Abdomen. CT. Slice 16/44.
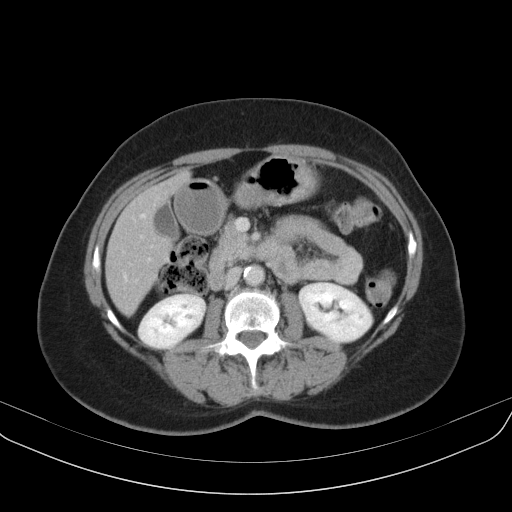
Pancreas = <bbox>207, 219, 258, 277</bbox>.